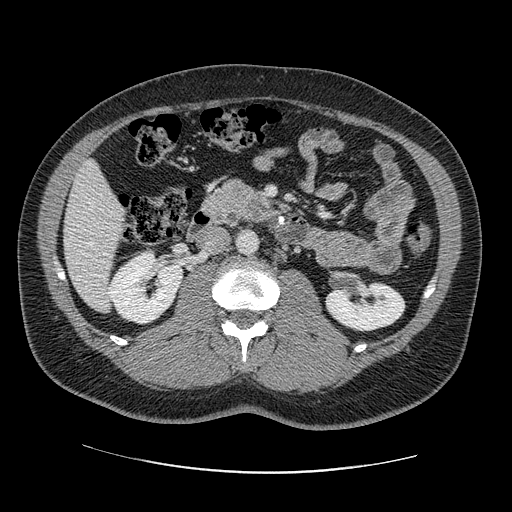 CT image.

Pancreas: bounding box l=202, t=178, r=253, b=227.